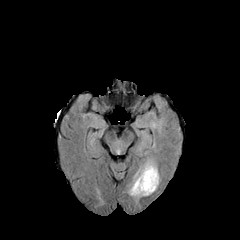
FLAIR magnetic resonance.
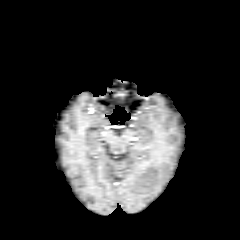
T1-weighted MR.
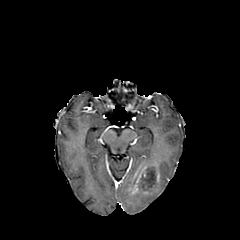
Same slice, post-contrast T1-weighted MR.
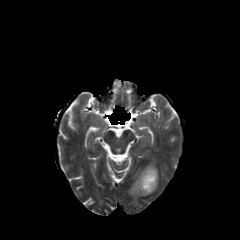
Same slice, T2-weighted MR image.
Brain
The enhancing tumor is at {"x1": 133, "y1": 177, "x2": 139, "y2": 194}. The edema is bounded by {"x1": 128, "y1": 159, "x2": 158, "y2": 197}. The non-enhancing tumor core is bounded by {"x1": 139, "y1": 170, "x2": 155, "y2": 190}.